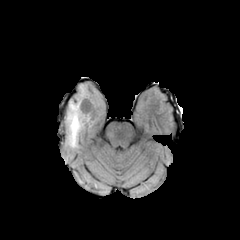
FLAIR MR.
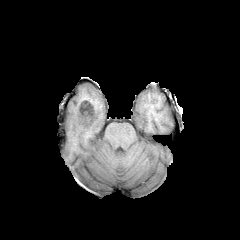
T1-weighted MRI.
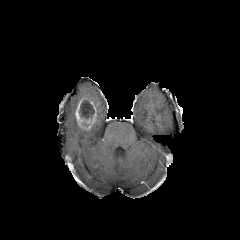
Post-contrast T1-weighted MRI.
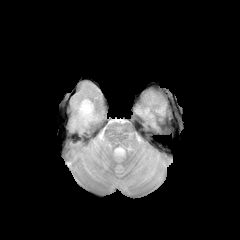
T2-weighted MR image.
240x240
The edema is located at l=66, t=87, r=91, b=147. The enhancing tumor is bounded by l=75, t=104, r=81, b=124. The non-enhancing tumor core is located at l=79, t=102, r=97, b=124.